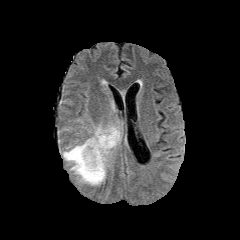
FLAIR MR.
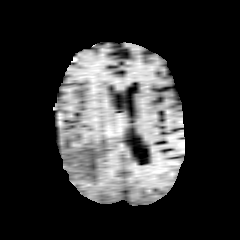
Same slice, T1-weighted MR.
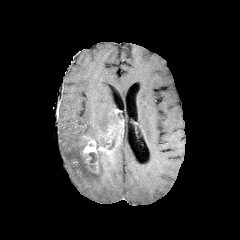
Same slice, post-contrast T1-weighted MR.
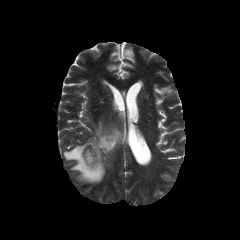
T2-weighted MR image.
240x240.
Findings:
- non-enhancing tumor core: bbox(99, 133, 117, 149); bbox(85, 150, 103, 172)
- edema: bbox(89, 124, 122, 144); bbox(63, 141, 109, 185)
- enhancing tumor: bbox(83, 138, 111, 154)